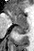

Medial temporal lobe | Magnetic resonance
* posterior hippocampus: left=14, top=25, right=29, bottom=35
* anterior hippocampus: left=7, top=9, right=9, bottom=10; left=11, top=12, right=28, bottom=24